Brain, 240x240 px
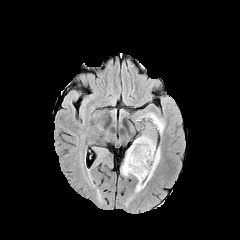
FLAIR MRI.
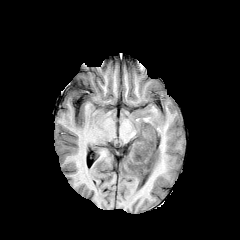
T1-weighted MR image of the same slice.
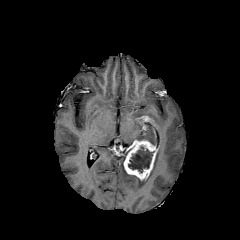
Post-contrast T1-weighted MR image.
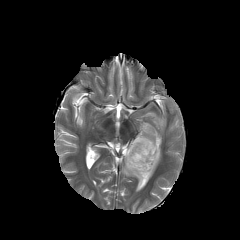
T2-weighted MR image of the same slice.
The enhancing tumor appears at [x1=124, y1=140, x2=157, y2=179]. 3 edema regions appear at [x1=135, y1=125, x2=156, y2=143], [x1=143, y1=112, x2=165, y2=135], [x1=135, y1=146, x2=160, y2=192]. The non-enhancing tumor core is at [x1=128, y1=145, x2=155, y2=173].